Computed tomography; Abdomen; Image size 512x512; Slice 56 of 81

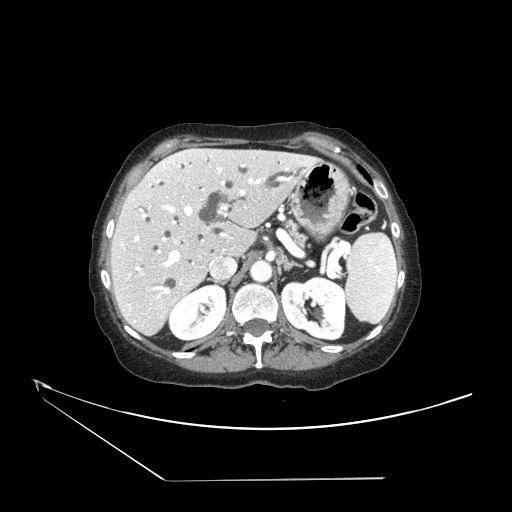
The pancreas is bounded by bbox(287, 221, 307, 246).